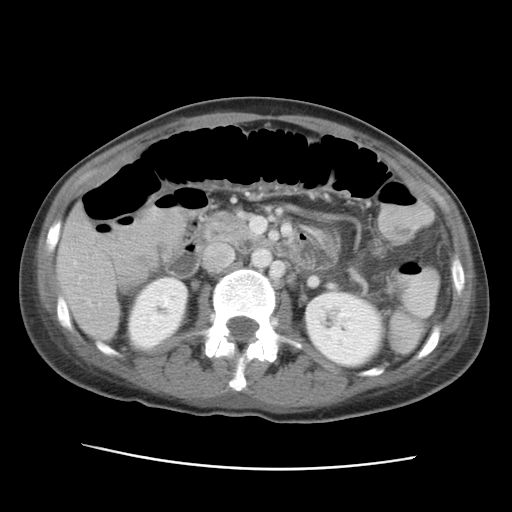 CT scan slice; Abdomen

Liver: region(57, 204, 116, 334).
Kidney: region(129, 278, 186, 348); region(305, 292, 382, 366).